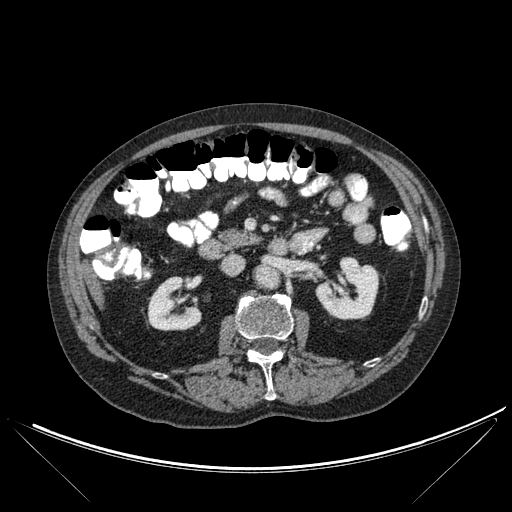 CT image. Liver.

<segmentation>
  <kidney>{"x1": 316, "y1": 257, "x2": 378, "y2": 318}, {"x1": 185, "y1": 276, "x2": 200, "y2": 288}, {"x1": 148, "y1": 277, "x2": 200, "y2": 329}</kidney>
  <liver>{"x1": 83, "y1": 265, "x2": 89, "y2": 274}, {"x1": 87, "y1": 278, "x2": 103, "y2": 306}</liver>
  <bone>{"x1": 247, "y1": 350, "x2": 282, "y2": 399}, {"x1": 236, "y1": 294, "x2": 293, "y2": 339}</bone>
</segmentation>